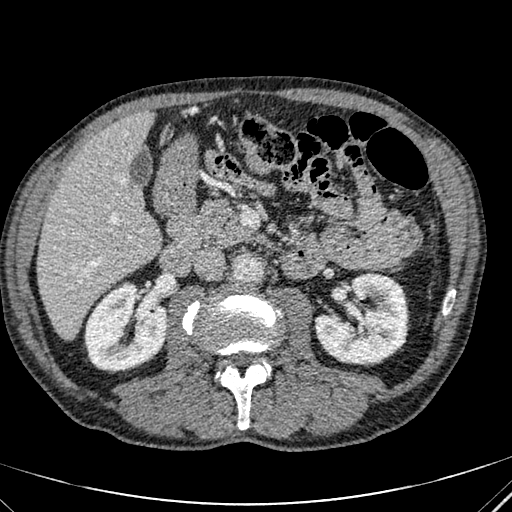
CT scan slice
2 kidney regions appear at [316,274,406,362], [86,285,165,369]. The liver is at [37,110,160,339].